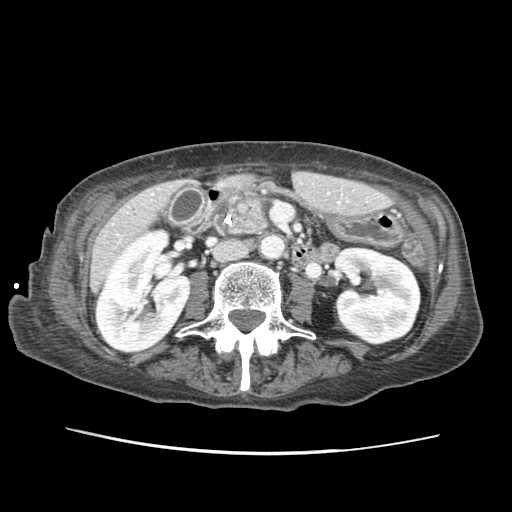 Computed tomography. Image size 512x512. Pancreatic tumor — region(236, 206, 260, 228).
Pancreas — region(231, 197, 266, 233).